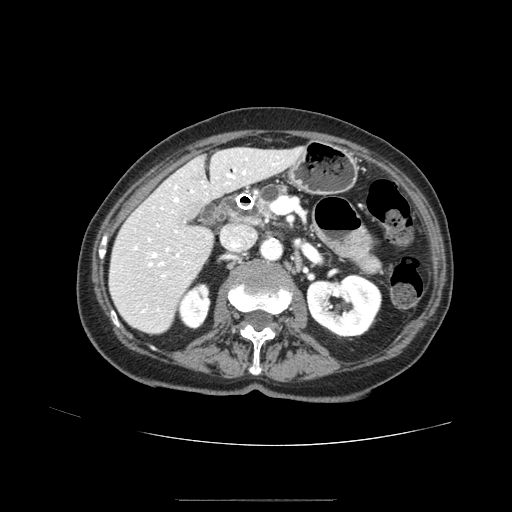

CT image
pancreas: box(260, 185, 285, 204)